512x512 px; CT 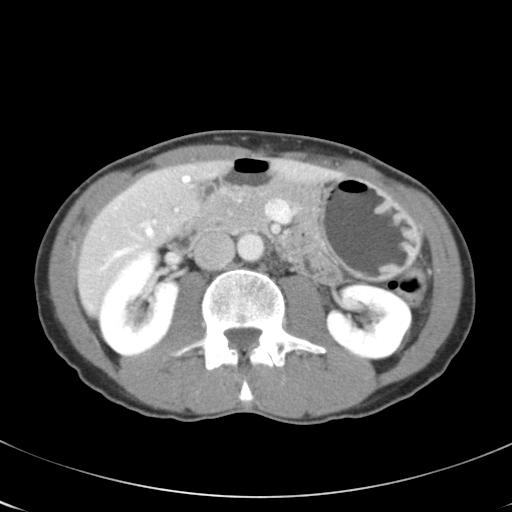
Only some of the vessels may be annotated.
Findings:
* hepatic vessel: [102,248,129,270], [153,221,155,223], [144,223,152,234], [183,176,189,181], [176,209,177,210]